T2-weighted MR image.
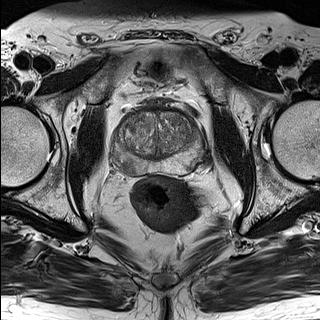
ADC magnetic resonance.
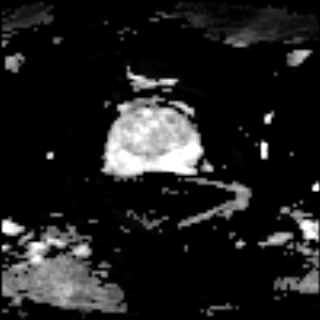
320x320
{"prostate_peripheral_zone": ["l=116, t=123, r=204, b=174"], "prostate_transition_zone": ["l=120, t=113, r=193, b=159"]}